Hippocampus. Field of view 36 mm wide, 1.00 mm slice spacing. 36x50. Slice 14/40. MRI.

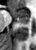

{"posterior_hippocampus": ["box=[18, 22, 28, 23]"], "anterior_hippocampus": ["box=[10, 8, 29, 21]"]}